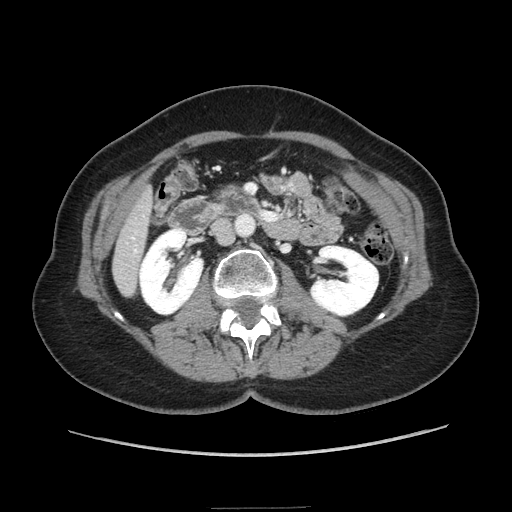

Abdomen, 512x512 px, CT
pancreas: x1=204 y1=203 x2=224 y2=219